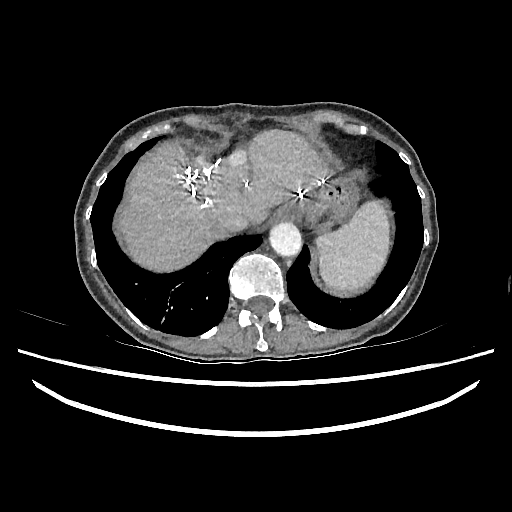 CT
Segmented structures:
* liver: (x1=120, y1=132, x2=325, y2=269)